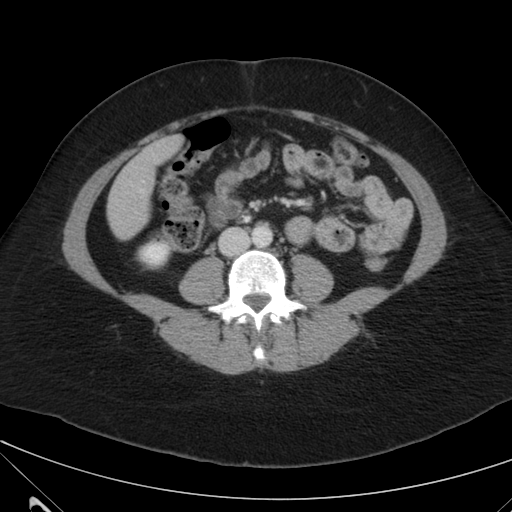 CT image
Kidney: bounding box x1=143, y1=244, x2=166, y2=263.
Liver: bounding box x1=108, y1=137, x2=181, y2=236.